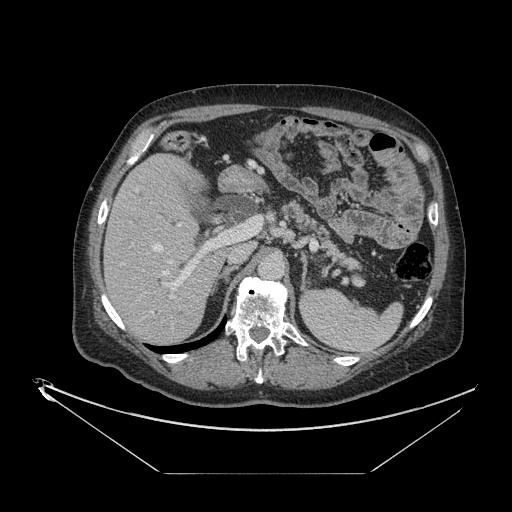
CT scan slice. Image size 512x512. Segmented structures:
* pancreas: 280, 201, 366, 287